Slice index 72. Head.
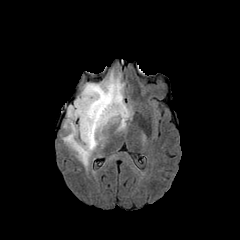
FLAIR MRI.
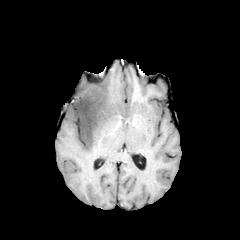
T1-weighted MR.
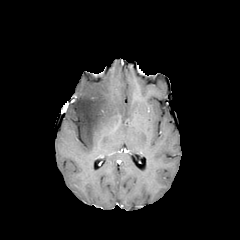
Post-contrast T1-weighted MR image.
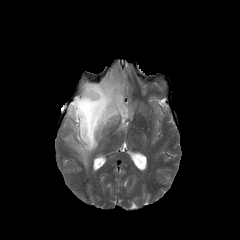
Same slice, T2-weighted MR.
Non-enhancing tumor core — 68:94:109:146.
Edema — 63:72:133:166.